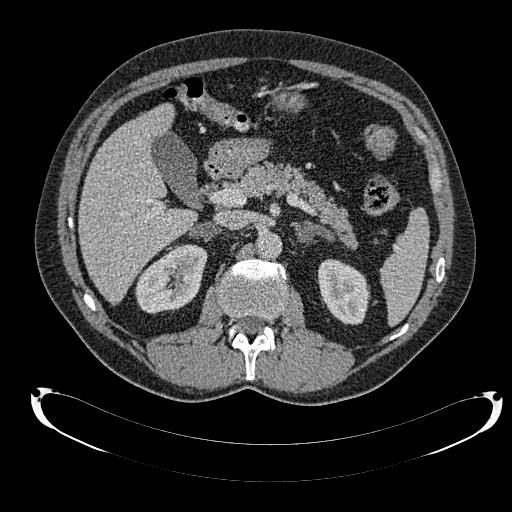

CT
Annotated regions:
- kidney: [318,260,368,323], [136,245,206,312]
- liver: [79,105,196,303]